CT. Abdomen. Image width 320 mm. 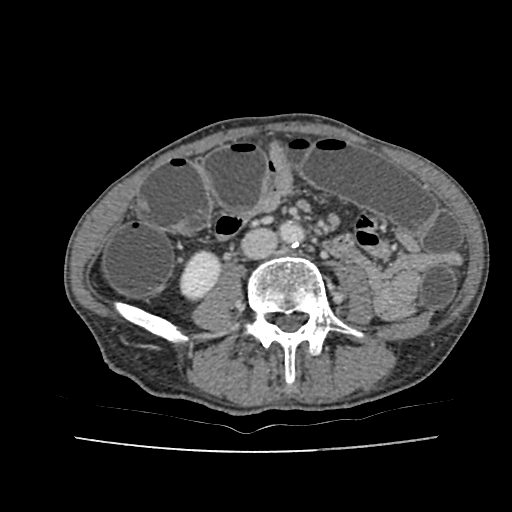
{"kidney": ["left=182, top=252, right=219, bottom=296"]}